Slice index 76; Head; Image size 240x240
FLAIR magnetic resonance.
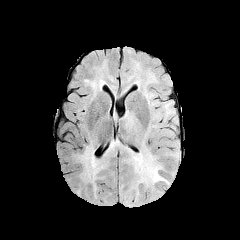
T1-weighted MRI.
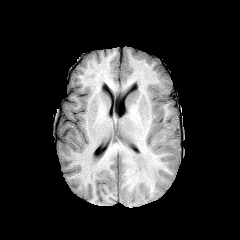
Post-contrast T1-weighted MR image.
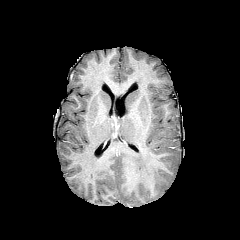
T2-weighted MR.
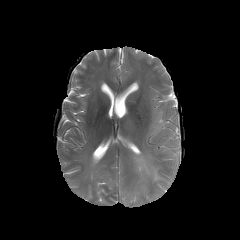
<segmentation>
  <edema>bbox(131, 150, 168, 188); bbox(78, 144, 103, 183)</edema>
</segmentation>